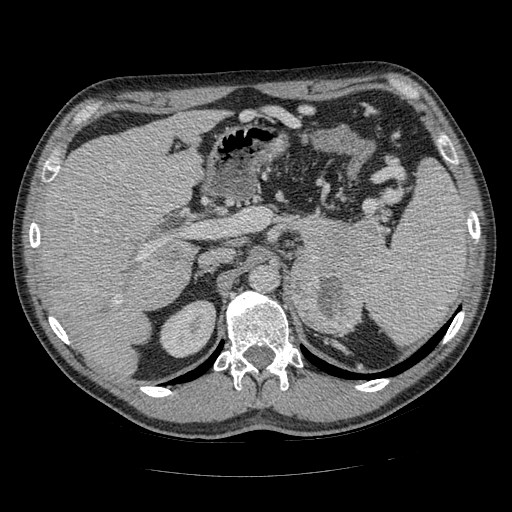

CT
The pancreas appears at l=301, t=218, r=381, b=290. The pancreatic tumor is at l=291, t=256, r=362, b=334.